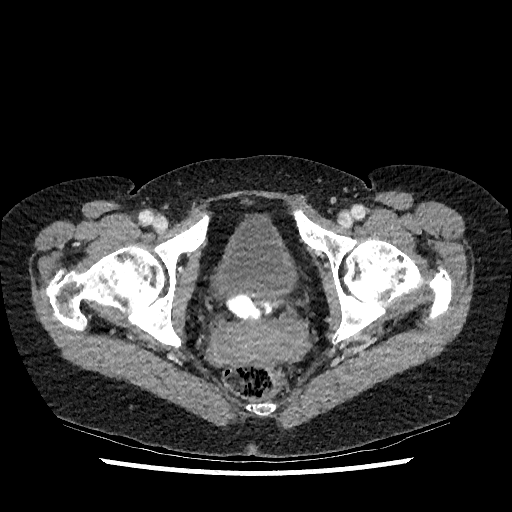
Computed tomography, Lower abdomen

Urinary bladder = box(212, 212, 299, 294).